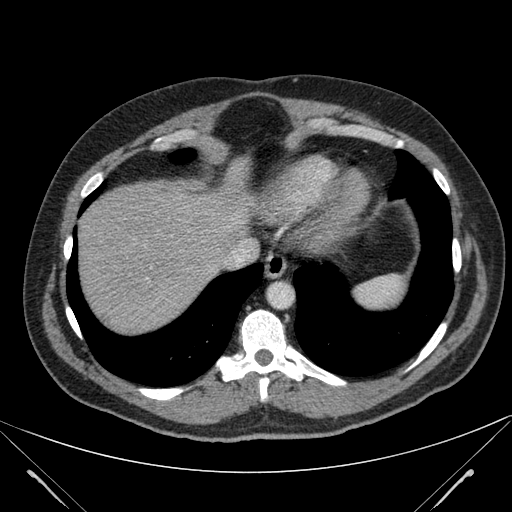

512x512. CT slice. - liver: left=78, top=157, right=254, bottom=333